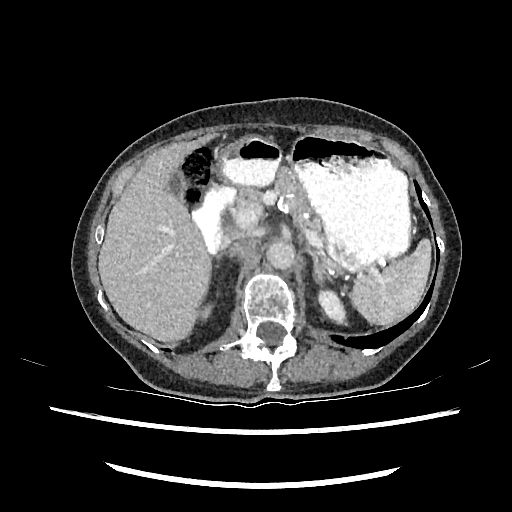 Liver; CT
<segmentation>
  <kidney>bbox(320, 292, 343, 319)</kidney>
  <liver>bbox(99, 134, 212, 340)</liver>
</segmentation>